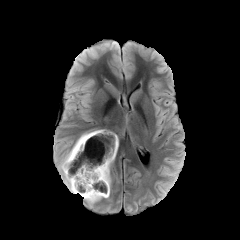
FLAIR MRI.
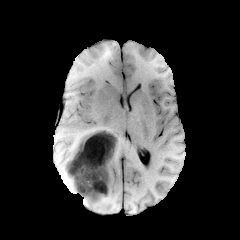
Same slice, T1-weighted MR.
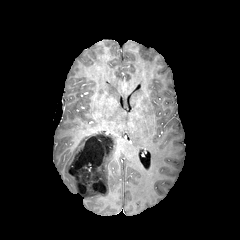
Post-contrast T1-weighted magnetic resonance.
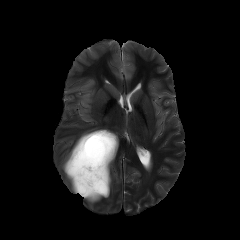
T2-weighted MR image of the same slice.
Head
The non-enhancing tumor core appears at region(66, 130, 116, 197). 3 edema regions are bounded by region(62, 143, 77, 192); region(83, 194, 109, 203); region(96, 136, 107, 145).